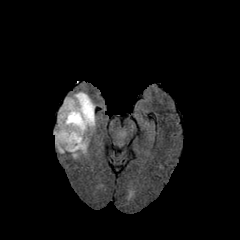
FLAIR magnetic resonance.
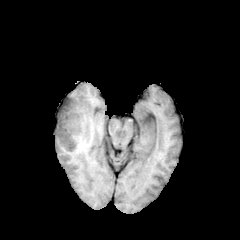
T1-weighted MRI.
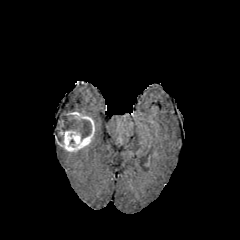
Same slice, post-contrast T1-weighted magnetic resonance.
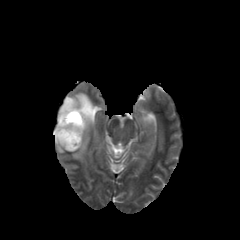
T2-weighted MR of the same slice.
240x240 px
Segmented structures:
- non-enhancing tumor core: left=57, top=101, right=92, bottom=140; left=54, top=130, right=63, bottom=142
- edema: left=70, top=144, right=89, bottom=160; left=55, top=139, right=69, bottom=154; left=57, top=91, right=97, bottom=129
- enhancing tumor: left=54, top=112, right=95, bottom=151